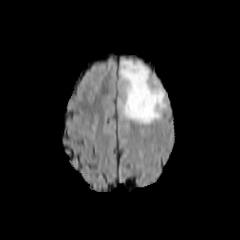
FLAIR magnetic resonance.
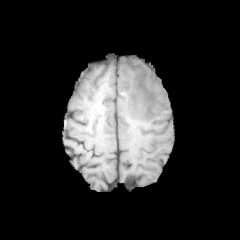
T1-weighted MRI.
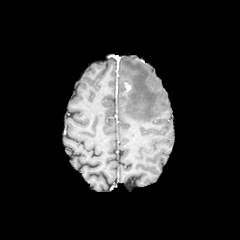
Post-contrast T1-weighted MR image.
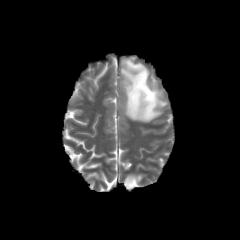
T2-weighted MRI.
Image size 240x240.
<segmentation>
  <edema>(119,59,165,123)</edema>
</segmentation>